CT slice
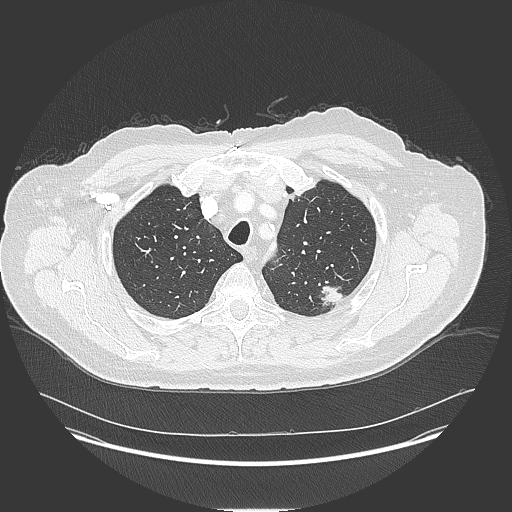
Segmented structures:
- lung tumor: x1=321, y1=286, x2=342, y2=305